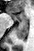
Hippocampus. MRI.
posterior hippocampus: [14, 21, 27, 38] | anterior hippocampus: [8, 10, 25, 20]